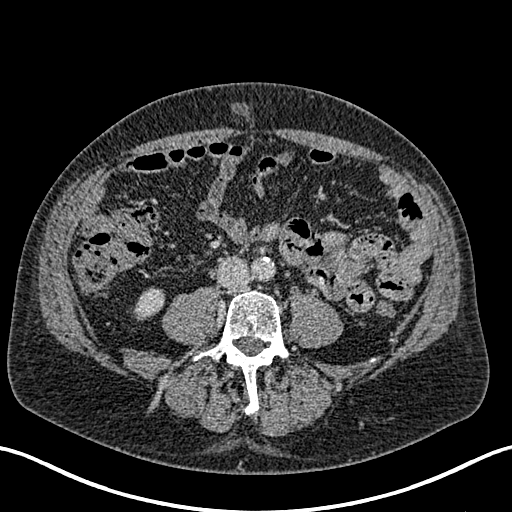 Abdomen. 512x512. CT image.
kidney: (x1=132, y1=287, x2=164, y2=322)